512x512 px. CT image.

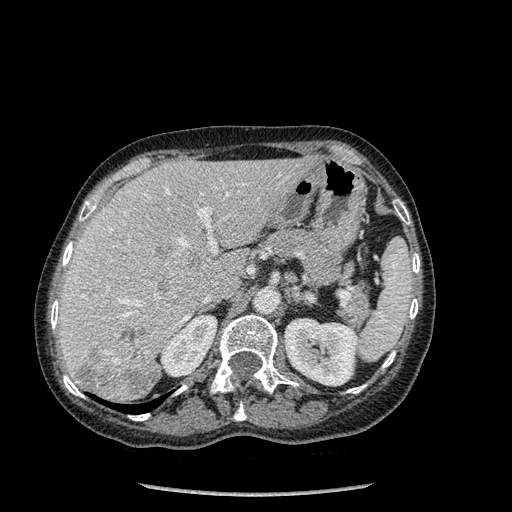
2 kidney regions are bounded by bbox=[285, 319, 357, 385]; bbox=[161, 315, 216, 376]. The lung lies within bbox=[103, 398, 162, 414]. 8 liver lesion regions are located at bbox=[156, 245, 172, 255]; bbox=[150, 371, 156, 382]; bbox=[120, 328, 140, 355]; bbox=[123, 368, 145, 395]; bbox=[189, 252, 199, 269]; bbox=[75, 365, 111, 390]; bbox=[88, 349, 100, 362]; bbox=[160, 279, 169, 291]. 13 bone regions appear at bbox=[234, 402, 246, 420]; bbox=[411, 253, 419, 273]; bbox=[50, 300, 59, 329]; bbox=[408, 299, 418, 319]; bbox=[393, 199, 410, 224]; bbox=[174, 385, 187, 395]; bbox=[382, 351, 395, 368]; bbox=[62, 242, 73, 266]; bbox=[79, 201, 96, 221]; bbox=[346, 384, 366, 393]; bbox=[128, 413, 150, 421]; bbox=[211, 314, 298, 393]; bbox=[63, 375, 84, 397]. The liver is at bbox=[59, 157, 313, 403].